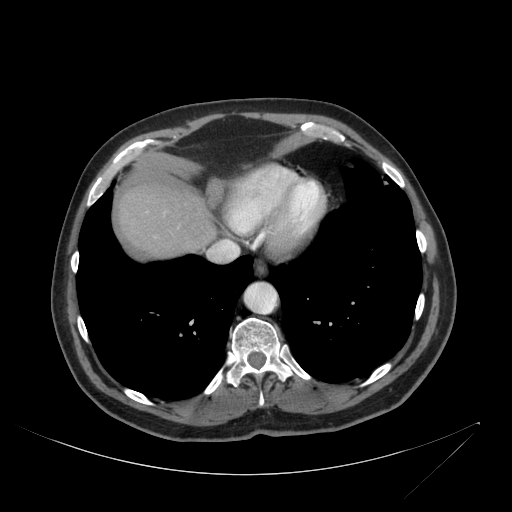
CT slice | Abdomen
Liver = <box>120,187,214,254</box>.